Computed tomography, Slice index 38, Field of view 370 mm wide, 5.00 mm slice spacing
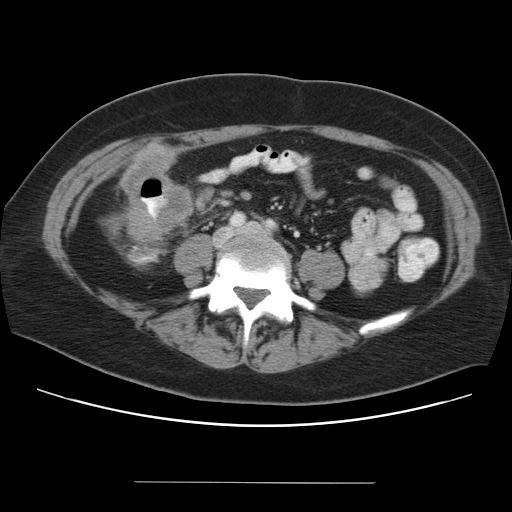 The colon tumor appears at 121:144:190:241.